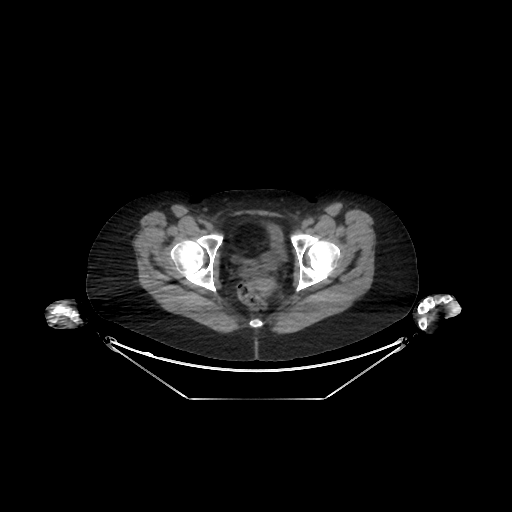

CT image
<segmentation>
  <urinary_bladder>(x1=234, y1=223, x2=288, y2=264)</urinary_bladder>
</segmentation>